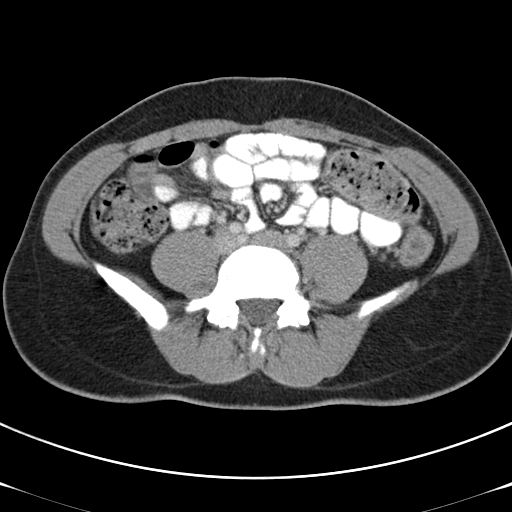

CT scan slice

Colon tumor: bounding box region(415, 229, 433, 262).